Brain
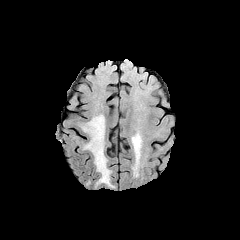
FLAIR MR image.
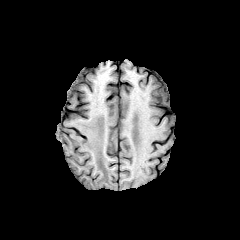
T1-weighted MRI.
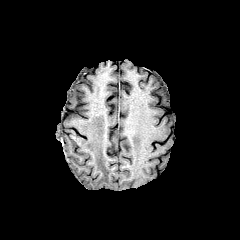
Post-contrast T1-weighted MR.
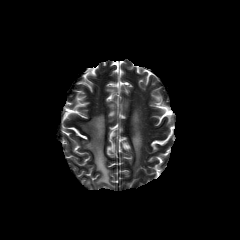
Same slice, T2-weighted MR image.
{
  "edema": [
    "82, 114, 113, 187"
  ]
}